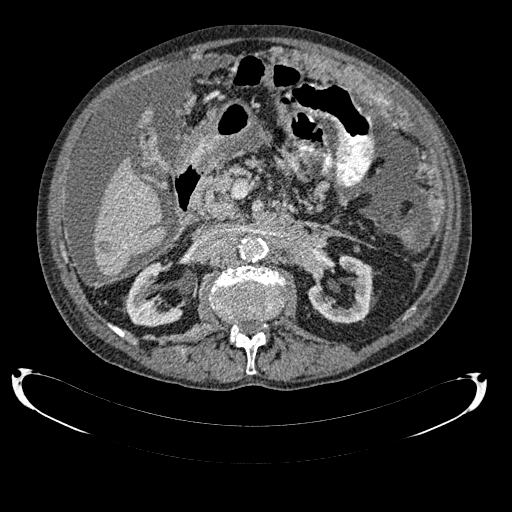 CT scan slice.
Hepatic lesion at [x1=99, y1=242, x2=110, y2=252].
Liver at [x1=94, y1=157, x2=163, y2=276], [x1=139, y1=111, x2=153, y2=128].
Kidney at [x1=126, y1=263, x2=181, y2=326], [x1=306, y1=251, x2=371, y2=322].